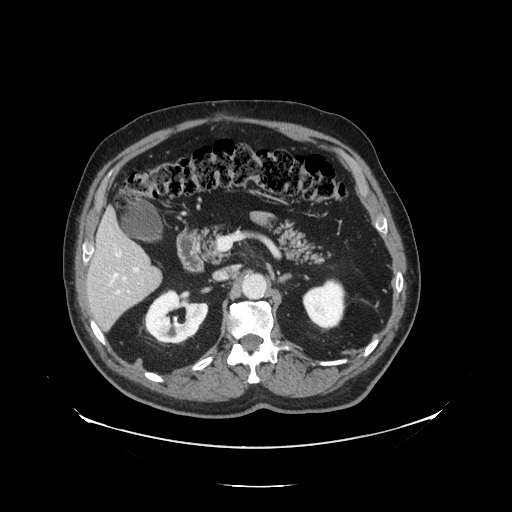

Computed tomography

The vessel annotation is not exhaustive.
Hepatic vessel = x1=117 y1=291 x2=119 y2=293, x1=134 y1=268 x2=138 y2=271, x1=110 y1=273 x2=118 y2=284, x1=115 y1=251 x2=120 y2=256, x1=124 y1=277 x2=126 y2=281.